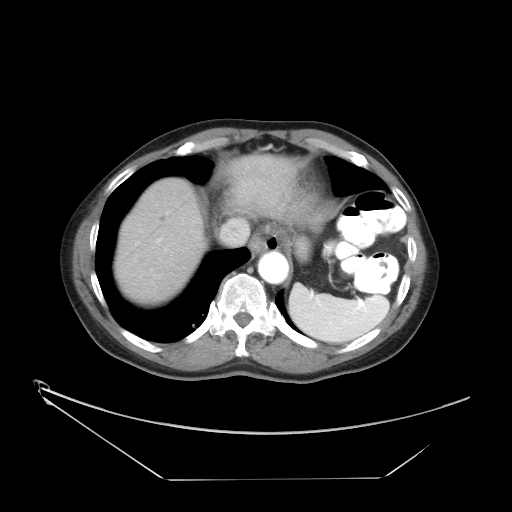 Computed tomography. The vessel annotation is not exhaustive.
{"hepatic_vessel": ["bbox=[157, 239, 159, 241]"]}